Slice 85/155; Brain; Field of view 240x240 mm
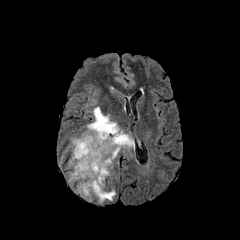
FLAIR MR image.
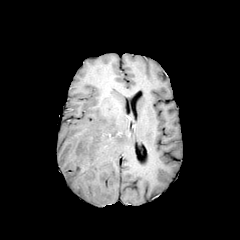
T1-weighted magnetic resonance of the same slice.
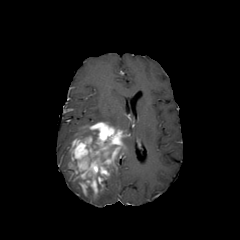
Post-contrast T1-weighted MR of the same slice.
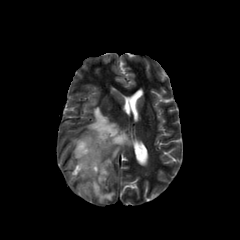
Same slice, T2-weighted MRI.
2 non-enhancing tumor core regions are bounded by (70,168,80,179), (83,130,98,145). The enhancing tumor appears at (69,122,126,195). 4 edema regions are located at (95,187,115,203), (76,185,91,198), (86,106,119,128), (124,133,134,151).